CT scan slice

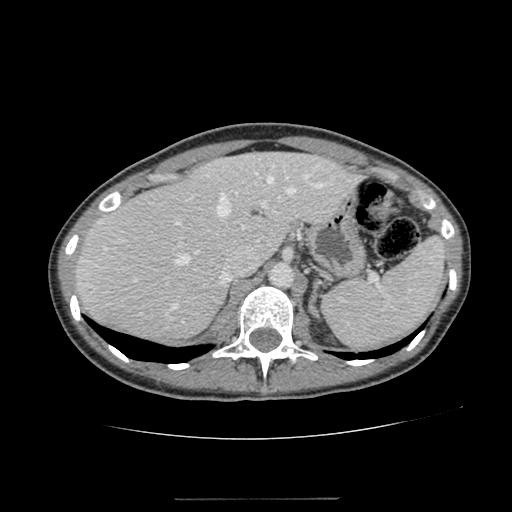

<segmentation>
  <liver>76,152,362,340</liver>
</segmentation>